CT scan slice | Image size 512x512 | Slice index 455 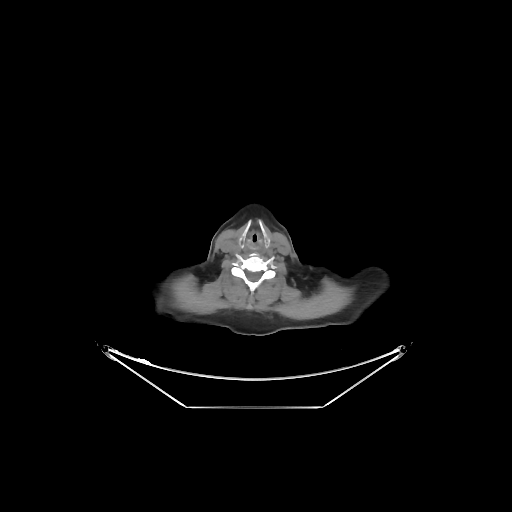

Bone at bbox(231, 253, 275, 297).